Slice 69 of 155; 240x240 px
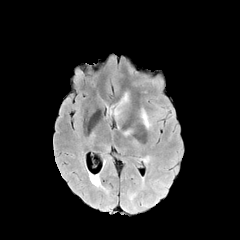
FLAIR MRI.
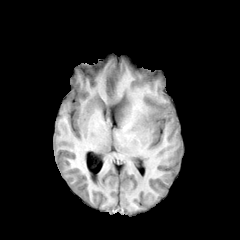
T1-weighted MRI.
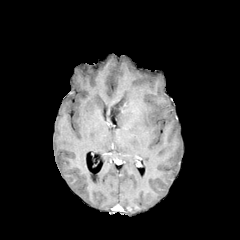
Post-contrast T1-weighted magnetic resonance.
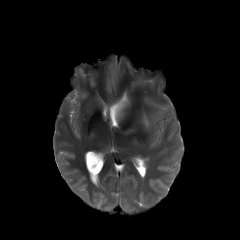
T2-weighted MR.
{
  "non-enhancing_tumor_core": [
    "(112,104,123,112)"
  ],
  "edema": [
    "(141,110,150,129)",
    "(114,93,130,119)",
    "(106,105,112,115)"
  ]
}